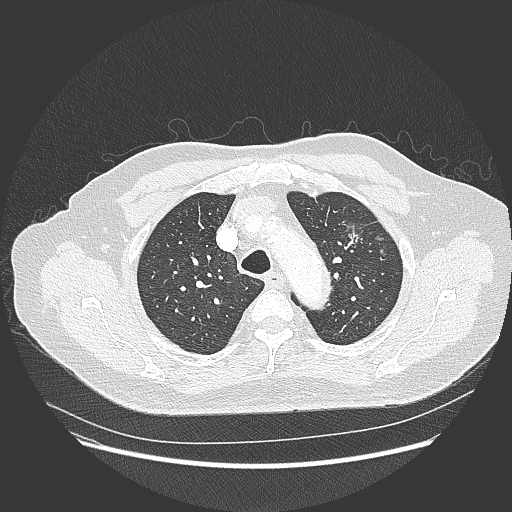
Chest, CT
3 lung tumor regions appear at {"x1": 374, "y1": 233, "x2": 385, "y2": 242}, {"x1": 380, "y1": 248, "x2": 391, "y2": 263}, {"x1": 345, "y1": 222, "x2": 371, "y2": 244}.